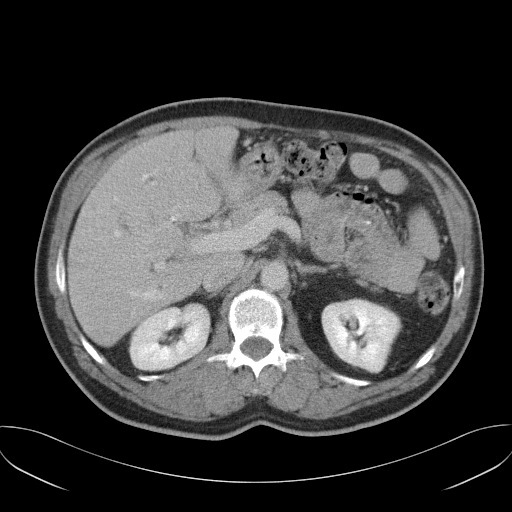 CT image; Abdomen
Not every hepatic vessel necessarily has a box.
Annotated regions:
* hepatic vessel: bbox=[155, 263, 163, 268]; bbox=[143, 291, 161, 298]